FLAIR MRI.
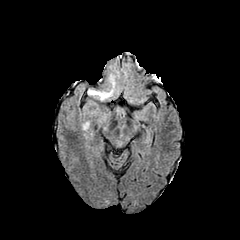
T1-weighted magnetic resonance.
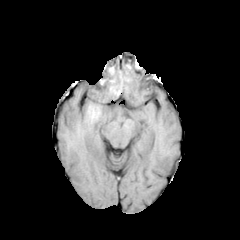
Post-contrast T1-weighted magnetic resonance.
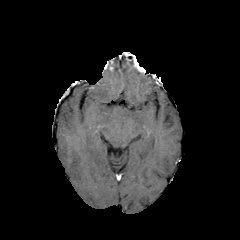
T2-weighted MR image.
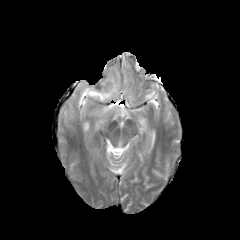
240x240. Head.
<segmentation>
  <edema>(x1=88, y1=76, x2=115, y2=100)</edema>
</segmentation>